MR, Cardiac, Slice 61 of 100 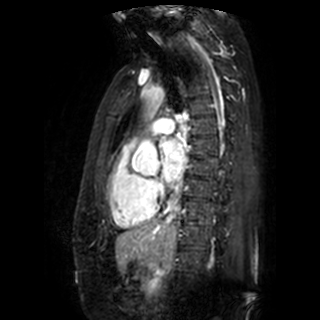
The left atrium is located at <bbox>161, 140, 186, 181</bbox>.